CT scan slice. Image width 421 mm.
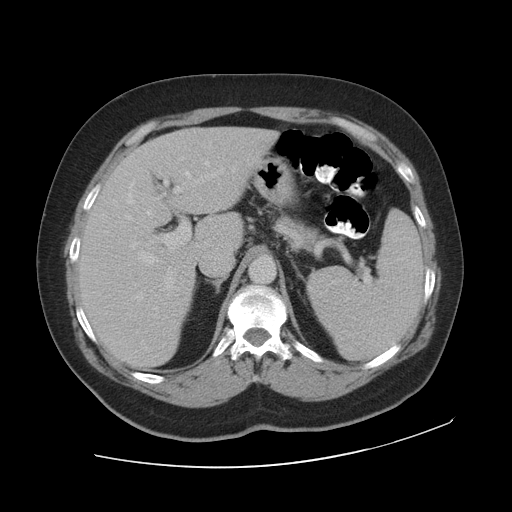 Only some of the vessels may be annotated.
Findings:
- hepatic vessel: x1=142 y1=341 x2=143 y2=343, x1=167 y1=256 x2=179 y2=268, x1=163 y1=222 x2=191 y2=253, x1=185 y1=172 x2=189 y2=175, x1=127 y1=182 x2=133 y2=203, x1=138 y1=293 x2=142 y2=299, x1=125 y1=215 x2=131 y2=219, x1=139 y1=252 x2=155 y2=262, x1=209 y1=143 x2=210 y2=148, x1=131 y1=243 x2=136 y2=248, x1=205 y1=161 x2=209 y2=165, x1=167 y1=278 x2=172 y2=288, x1=182 y1=157 x2=183 y2=159, x1=147 y1=209 x2=152 y2=216